Slice 87/135, CT image
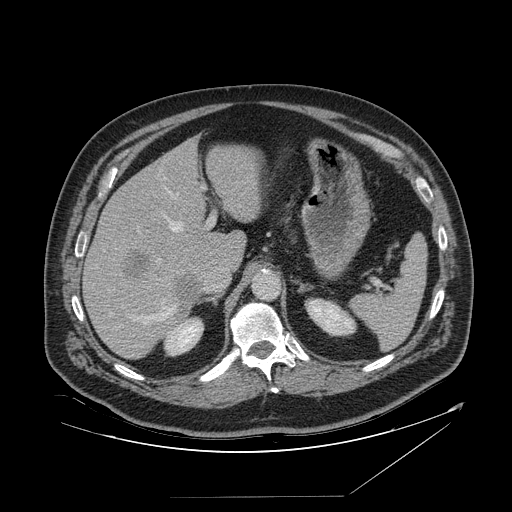 spleen:
  - 350:236:427:348